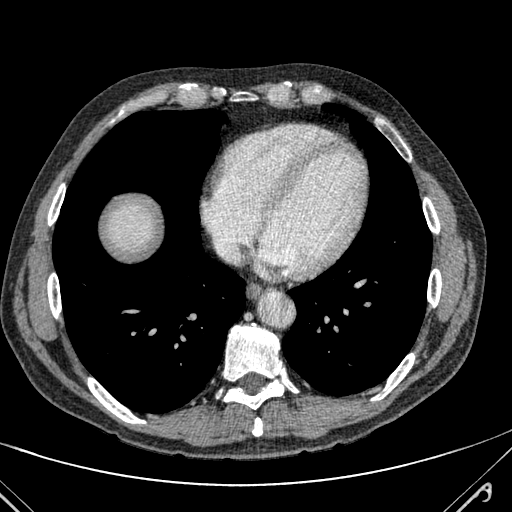

Image size 512x512. CT.
Liver: (left=109, top=206, right=153, bottom=251).